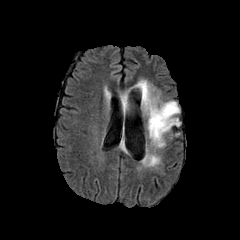
FLAIR MR.
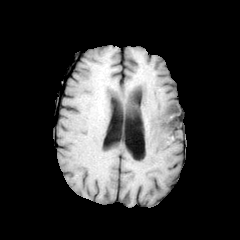
Same slice, T1-weighted magnetic resonance.
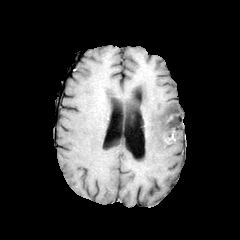
Same slice, post-contrast T1-weighted magnetic resonance.
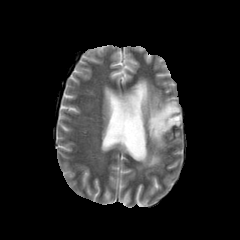
T2-weighted magnetic resonance.
Edema at 119, 79, 181, 167.
Non-enhancing tumor core at 150, 118, 159, 129; 162, 117, 179, 125; 165, 104, 176, 115.